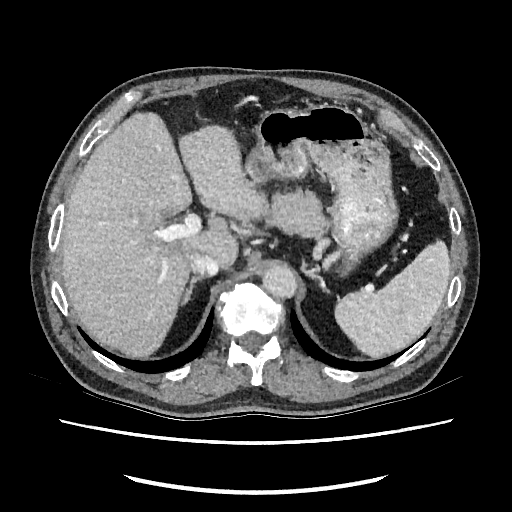

512x512 px; CT
liver: [x1=62, y1=114, x2=235, y2=355], [x1=180, y1=127, x2=264, y2=215] | hepatic lesion: [x1=161, y1=208, x2=172, y2=219]